Head, Slice 63 of 155
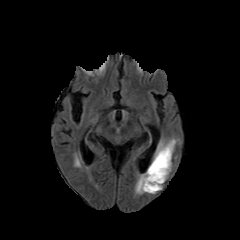
FLAIR magnetic resonance.
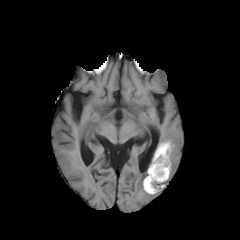
T1-weighted magnetic resonance.
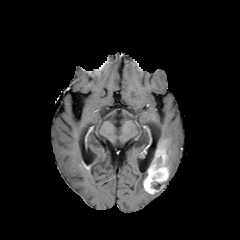
Post-contrast T1-weighted MR.
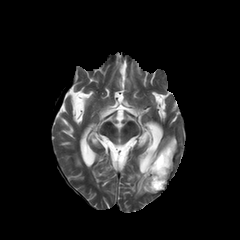
T2-weighted MR.
<segmentation>
  <non-enhancing_tumor_core>[152, 181, 165, 191], [160, 143, 170, 173]</non-enhancing_tumor_core>
  <enhancing_tumor>[144, 144, 169, 193]</enhancing_tumor>
  <edema>[134, 173, 145, 194], [159, 137, 178, 171]</edema>
</segmentation>